Image size 240x240, Head
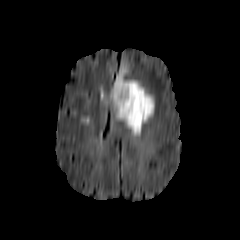
FLAIR MRI.
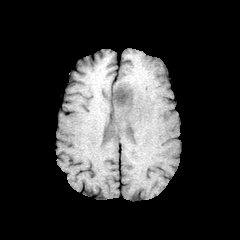
Same slice, T1-weighted MRI.
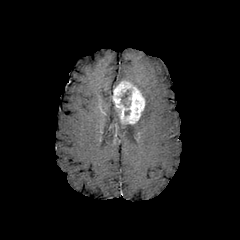
Post-contrast T1-weighted MR image.
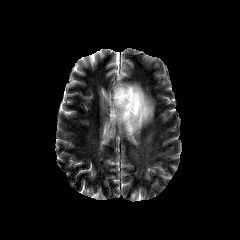
T2-weighted magnetic resonance.
{
  "edema": [
    "112:80:154:135",
    "114:66:127:88"
  ],
  "enhancing_tumor": [
    "112:82:145:124"
  ]
}